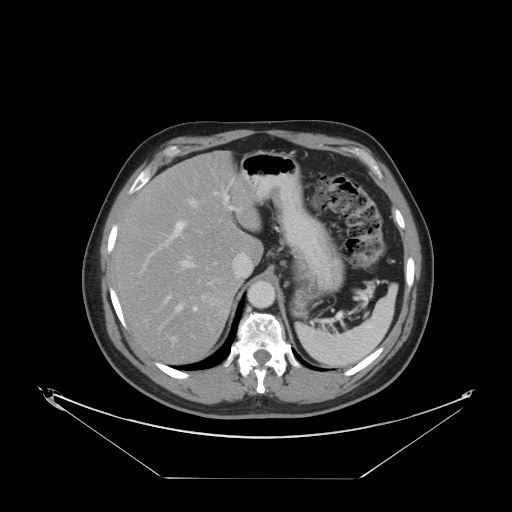 Abdomen; CT slice
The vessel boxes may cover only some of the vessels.
Liver tumor = [x1=200, y1=290, x2=233, y2=309].
Hepatic vessel = [x1=228, y1=206, x2=236, y2=209], [x1=165, y1=296, x2=170, y2=301], [x1=181, y1=260, x2=193, y2=267], [x1=148, y1=254, x2=151, y2=258], [x1=233, y1=253, x2=251, y2=273], [x1=187, y1=256, x2=189, y2=257], [x1=166, y1=222, x2=184, y2=244], [x1=215, y1=192, x2=217, y2=194], [x1=144, y1=259, x2=147, y2=268], [x1=176, y1=305, x2=181, y2=310], [x1=190, y1=199, x2=196, y2=205], [x1=193, y1=307, x2=196, y2=310], [x1=223, y1=193, x2=228, y2=203].